512x512 px, CT scan slice

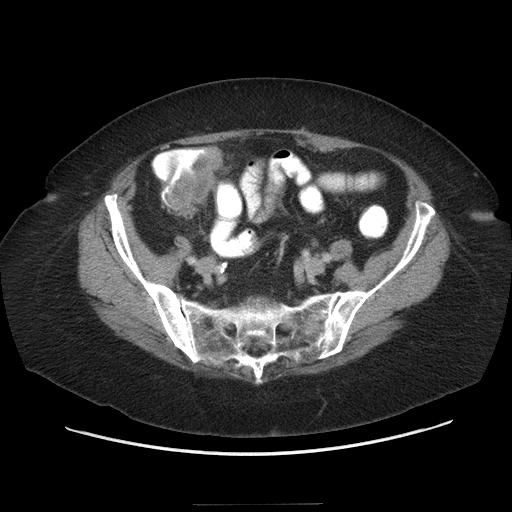 Colon tumor: rect(164, 147, 221, 217).